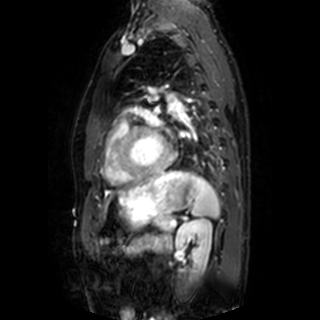
MRI slice | Heart | 320x320
Left atrium: {"x1": 151, "y1": 133, "x2": 163, "y2": 151}.